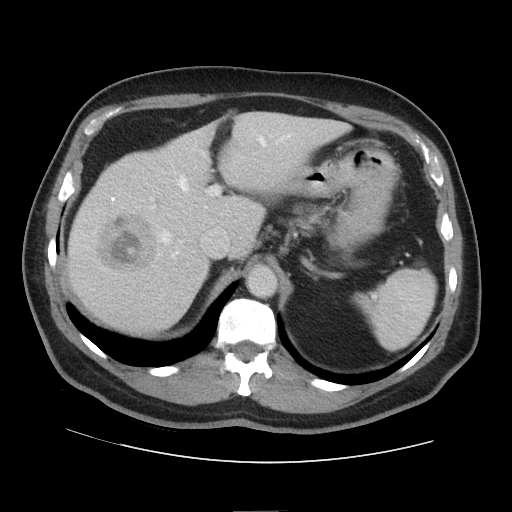
CT slice; Abdomen
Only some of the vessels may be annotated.
3 hepatic vessel regions are bounded by left=178, top=240, right=182, bottom=243; left=175, top=246, right=179, bottom=250; left=147, top=196, right=155, bottom=209. The liver tumor lies within left=94, top=211, right=159, bottom=274.